Computed tomography. Field of view 402x402 mm. Slice 81/143.
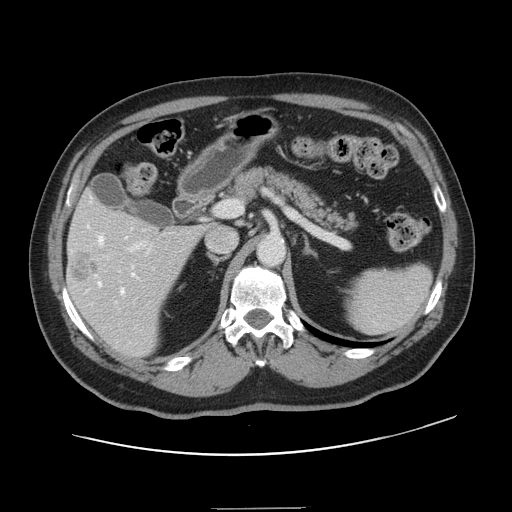
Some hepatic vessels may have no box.
Segmented structures:
* hepatic vessel: 120 288 124 294, 90 196 91 201, 132 273 135 276, 115 302 117 303, 131 242 145 249, 98 282 100 285, 99 236 103 244
* liver tumor: 73 254 98 282